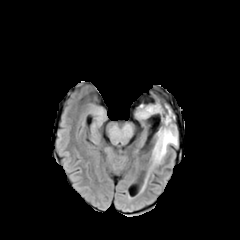
FLAIR MRI.
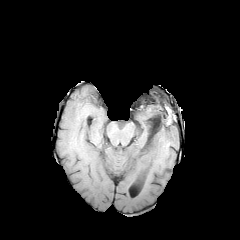
Same slice, T1-weighted magnetic resonance.
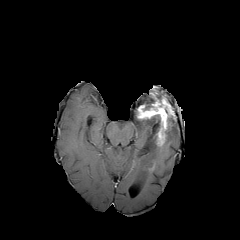
Post-contrast T1-weighted MR of the same slice.
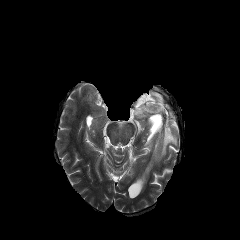
Same slice, T2-weighted MRI.
240x240 px
2 non-enhancing tumor core regions are bounded by (x1=164, y1=116, x2=175, y2=140), (x1=150, y1=114, x2=160, y2=122). The edema is at (x1=150, y1=126, x2=178, y2=169). The enhancing tumor appears at (x1=136, y1=98, x2=174, y2=145).